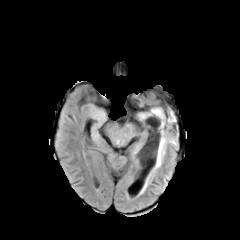
FLAIR magnetic resonance.
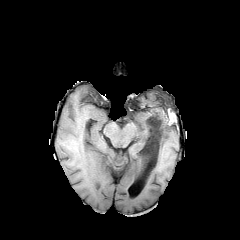
T1-weighted magnetic resonance.
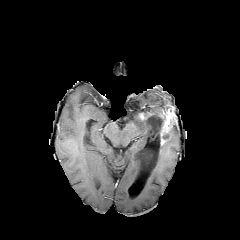
Post-contrast T1-weighted magnetic resonance of the same slice.
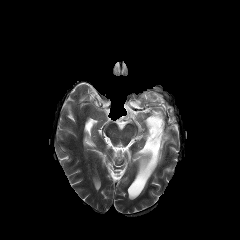
Same slice, T2-weighted MRI.
Brain.
- enhancing tumor: (x1=159, y1=109, x2=174, y2=145)
- edema: (x1=144, y1=108, x2=156, y2=119), (x1=143, y1=126, x2=177, y2=192)
- non-enhancing tumor core: (x1=150, y1=104, x2=165, y2=157)